Image size 512x512; Image width 330 mm; CT scan slice; Abdomen 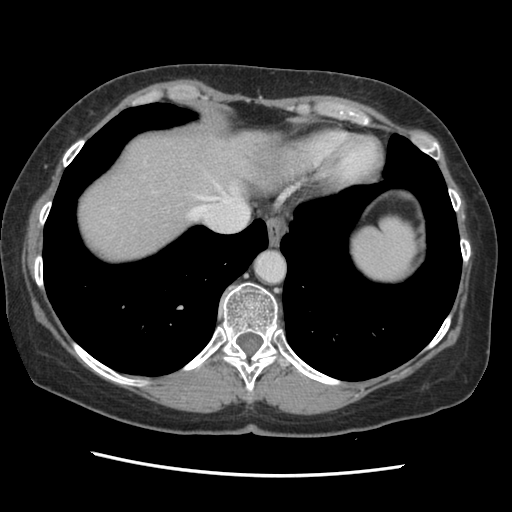 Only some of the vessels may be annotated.
Segmented structures:
• hepatic vessel: [x1=215, y1=183, x2=241, y2=201], [x1=188, y1=205, x2=210, y2=218]